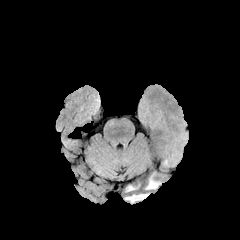
FLAIR MR image.
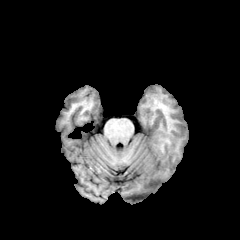
Same slice, T1-weighted MR image.
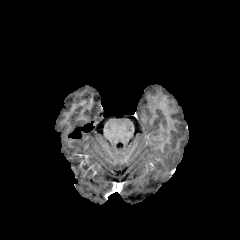
Post-contrast T1-weighted MRI.
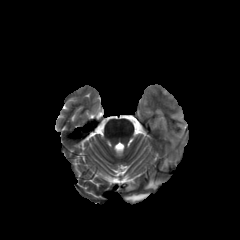
T2-weighted magnetic resonance.
Brain.
<segmentation>
  <edema>(145, 175, 161, 189), (125, 193, 149, 202), (126, 184, 136, 191)</edema>
</segmentation>